Image size 512x512 | CT image | Slice 462 of 841

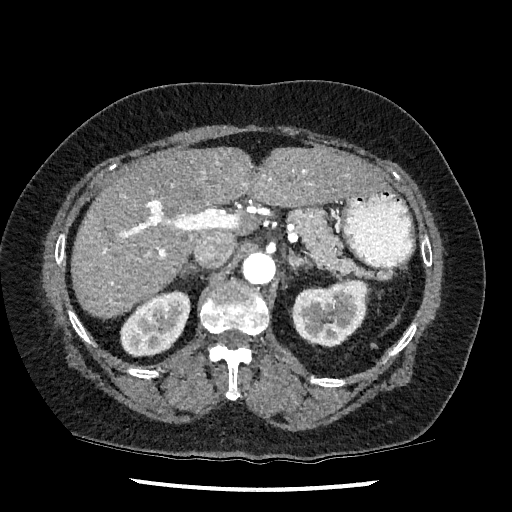

kidney:
  - box=[293, 280, 366, 346]
  - box=[121, 292, 189, 355]
liver:
  - box=[71, 147, 385, 317]